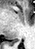 Hippocampus; MR image
<segmentation>
  <posterior_hippocampus>rect(11, 38, 21, 44)</posterior_hippocampus>
</segmentation>